FLAIR MR image.
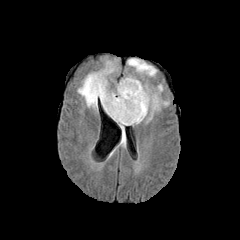
T1-weighted MR image.
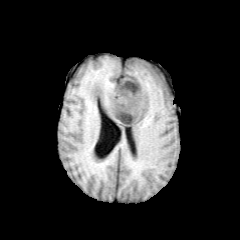
Post-contrast T1-weighted MR.
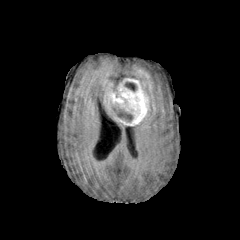
T2-weighted magnetic resonance.
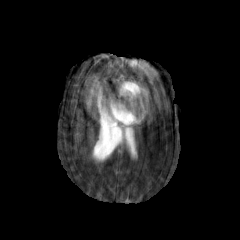
Segmented structures:
* edema: bbox=[126, 58, 163, 121]; bbox=[77, 61, 126, 147]
* enhancing tumor: bbox=[105, 77, 149, 125]
* non-enhancing tumor core: bbox=[111, 104, 133, 121]; bbox=[124, 82, 137, 91]